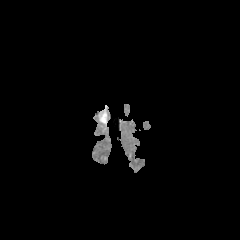
FLAIR MRI.
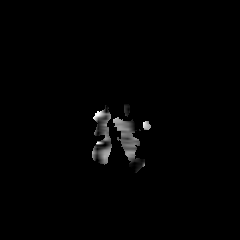
T1-weighted MR.
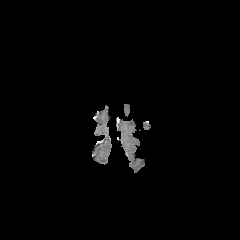
Post-contrast T1-weighted MR.
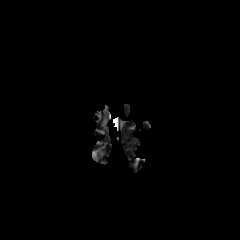
T2-weighted MR image.
Brain; Image size 240x240
edema: region(99, 106, 107, 124)